CT slice. Image width 439 mm. 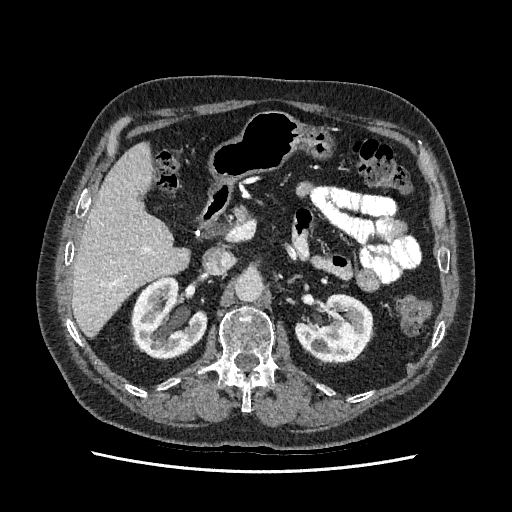

<segmentation>
  <kidney>l=296, t=295, r=371, b=361; l=132, t=278, r=206, b=357</kidney>
  <liver>l=72, t=143, r=188, b=335</liver>
</segmentation>